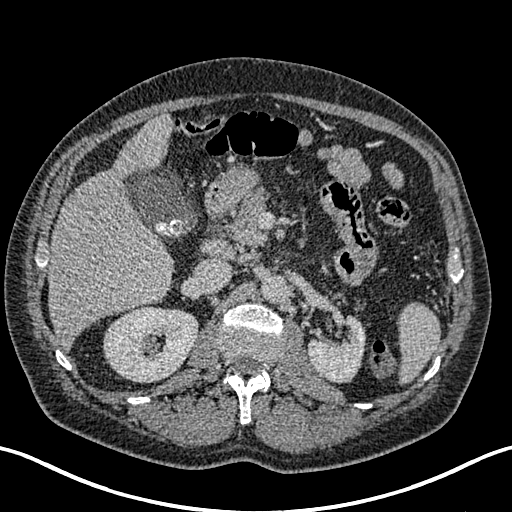 Computed tomography
The liver is bounded by {"x1": 49, "y1": 114, "x2": 173, "y2": 348}. 2 kidney regions appear at {"x1": 104, "y1": 308, "x2": 197, "y2": 382}, {"x1": 308, "y1": 318, "x2": 364, "y2": 381}.